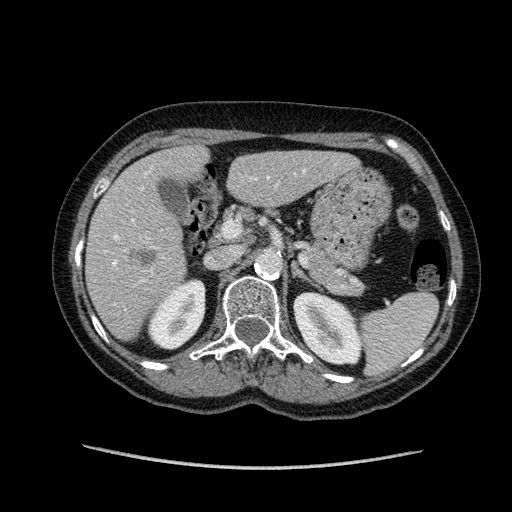
CT

Annotated regions:
• kidney: x1=150 y1=281 x2=204 y2=348, x1=294 y1=293 x2=360 y2=363
• liver: x1=86 y1=150 x2=202 y2=332, x1=229 y1=151 x2=349 y2=203
• focal liver lesion: x1=131 y1=247 x2=155 y2=264